Field of view 321x321 mm. 512x512. Slice index 41. Computed tomography.
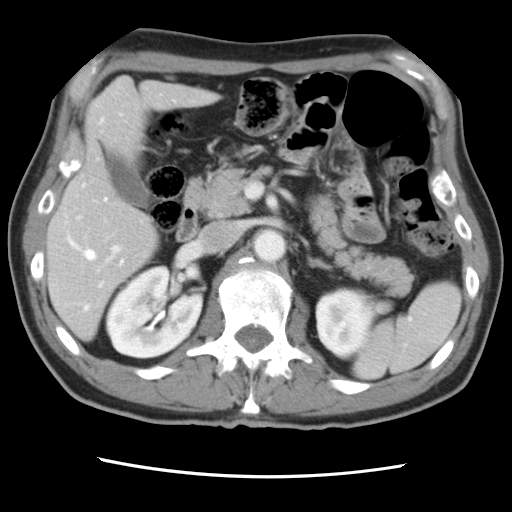 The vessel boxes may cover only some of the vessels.
<segmentation>
  <hepatic_vessel>[67,236,77,247], [84,249,95,259], [78,216,81,218], [99,282,102,286], [112,245,119,252], [101,119,103,122], [85,305,88,309], [83,184,84,186], [107,256,112,261], [120,260,123,264], [104,198,106,200]</hepatic_vessel>
</segmentation>